37x54; Slice 23 of 36; Magnetic resonance
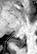 The posterior hippocampus lies within <bbox>12, 36, 24, 47</bbox>.